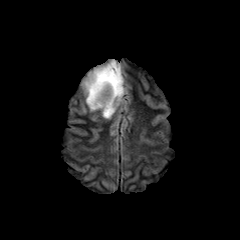
FLAIR MR.
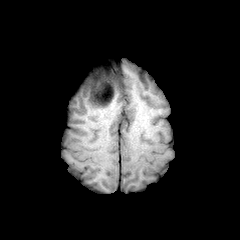
T1-weighted MR of the same slice.
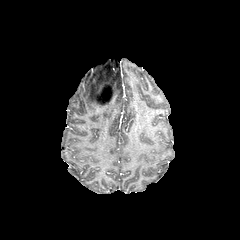
Same slice, post-contrast T1-weighted MRI.
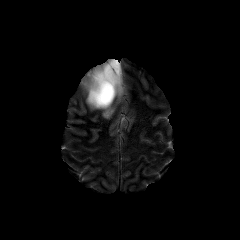
Same slice, T2-weighted MR.
Head
The edema is at <bbox>80, 59, 126, 119</bbox>. The non-enhancing tumor core is bounded by <bbox>93, 61, 122, 105</bbox>.